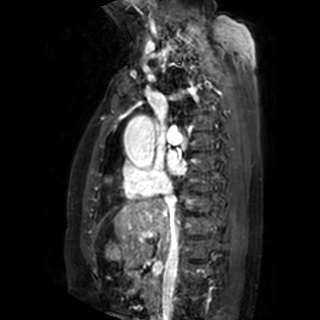
MR image
left atrium: <box>167,152,186,173</box>